CT image. Abdomen. Slice 29/44. Field of view 390 mm wide, 5.00 mm slice spacing.

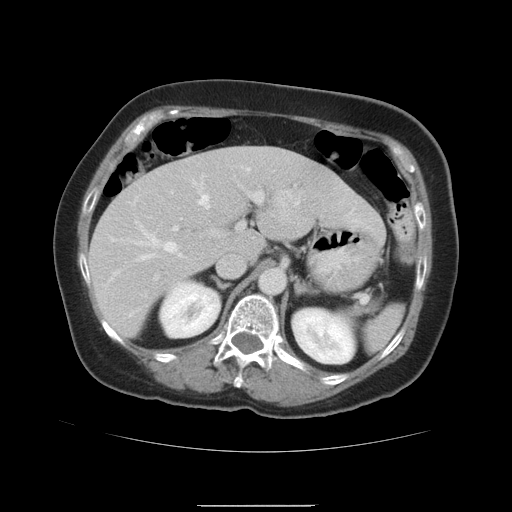

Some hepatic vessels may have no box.
The liver tumor appears at {"x1": 272, "y1": 187, "x2": 309, "y2": 235}. The most prominent 15 hepatic vessel regions (of 16) are located at {"x1": 193, "y1": 174, "x2": 210, "y2": 208}, {"x1": 130, "y1": 311, "x2": 136, "y2": 316}, {"x1": 173, "y1": 224, "x2": 178, "y2": 230}, {"x1": 110, "y1": 237, "x2": 116, "y2": 241}, {"x1": 127, "y1": 229, "x2": 184, "y2": 257}, {"x1": 236, "y1": 223, "x2": 244, "y2": 230}, {"x1": 247, "y1": 168, "x2": 249, "y2": 171}, {"x1": 137, "y1": 254, "x2": 156, "y2": 261}, {"x1": 208, "y1": 228, "x2": 223, "y2": 237}, {"x1": 129, "y1": 197, "x2": 138, "y2": 204}, {"x1": 155, "y1": 274, "x2": 158, "y2": 279}, {"x1": 347, "y1": 214, "x2": 350, "y2": 218}, {"x1": 105, "y1": 285, "x2": 107, "y2": 287}, {"x1": 109, "y1": 270, "x2": 120, "y2": 281}, {"x1": 245, "y1": 190, "x2": 264, "y2": 202}.